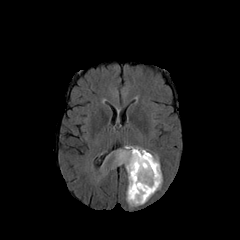
FLAIR MRI.
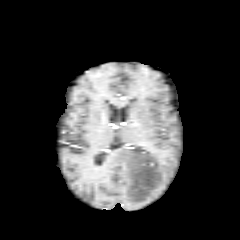
T1-weighted magnetic resonance.
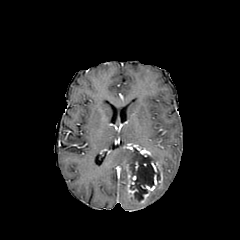
Post-contrast T1-weighted MRI.
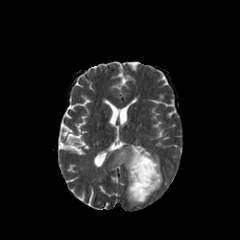
T2-weighted MR.
Head.
{"enhancing_tumor": ["box=[127, 144, 151, 156]", "box=[128, 185, 137, 198]", "box=[141, 161, 162, 202]"], "non-enhancing_tumor_core": ["box=[126, 147, 160, 203]"], "edema": ["box=[126, 183, 160, 206]", "box=[149, 150, 159, 163]", "box=[111, 146, 130, 169]"]}